MR image; Field of view 400x400 mm; Heart

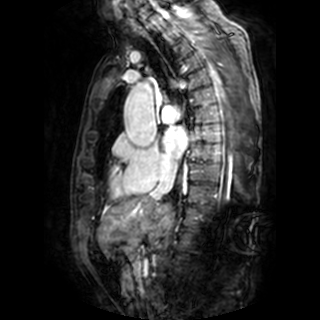
The left atrium is located at (162,127,187,158).